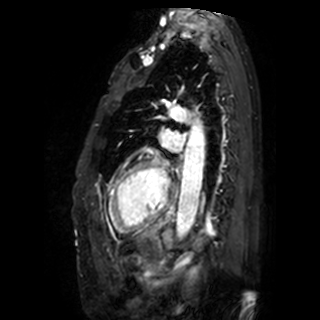
MR, Heart

{
  "left_atrium": [
    "(161, 131, 182, 150)"
  ]
}